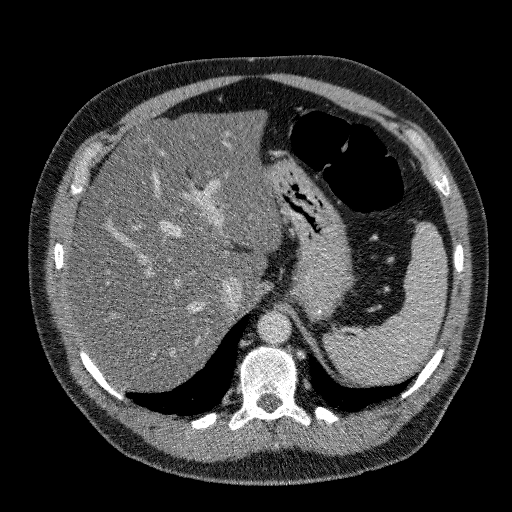 512x512 px, CT, Liver
Liver: bounding box [x1=70, y1=110, x2=280, y2=390].